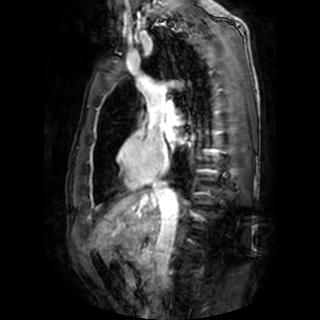

Cardiac | MR
Segmented structures:
- left atrium: bbox=[165, 128, 175, 141]